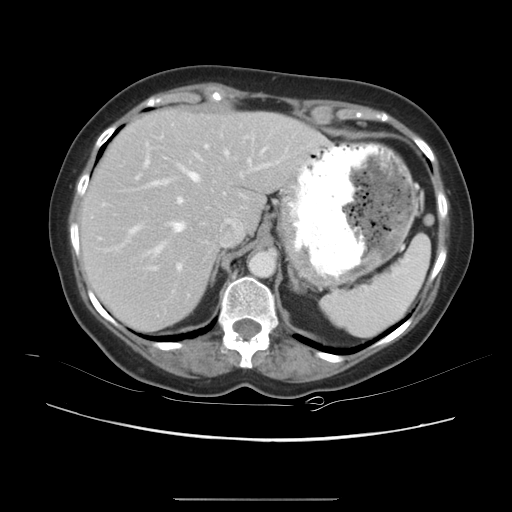 Abdomen. CT scan slice. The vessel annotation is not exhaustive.
The most prominent 15 hepatic vessel regions (of 20) appear at (x1=147, y1=242, x2=165, y2=255), (x1=169, y1=222, x2=186, y2=232), (x1=102, y1=226, x2=139, y2=250), (x1=146, y1=266, x2=157, y2=270), (x1=260, y1=148, x2=265, y2=154), (x1=148, y1=179, x2=170, y2=186), (x1=194, y1=153, x2=201, y2=160), (x1=176, y1=264, x2=181, y2=270), (x1=177, y1=198, x2=182, y2=203), (x1=248, y1=148, x2=287, y2=170), (x1=145, y1=142, x2=152, y2=166), (x1=136, y1=174, x2=140, y2=178), (x1=178, y1=164, x2=200, y2=182), (x1=243, y1=134, x2=253, y2=142), (x1=225, y1=150, x2=228, y2=157).